Slice 25/36; MR; Hippocampus; Field of view 35x51 mm 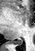 Posterior hippocampus: x1=13, y1=39, x2=22, y2=44.